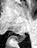 MR
Posterior hippocampus: bounding box 14,33,26,42.